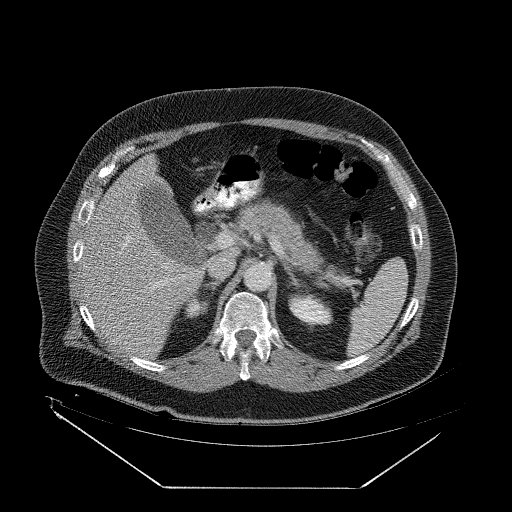
Computed tomography
Pancreas = box(236, 200, 361, 285).